Image size 512x512, CT slice
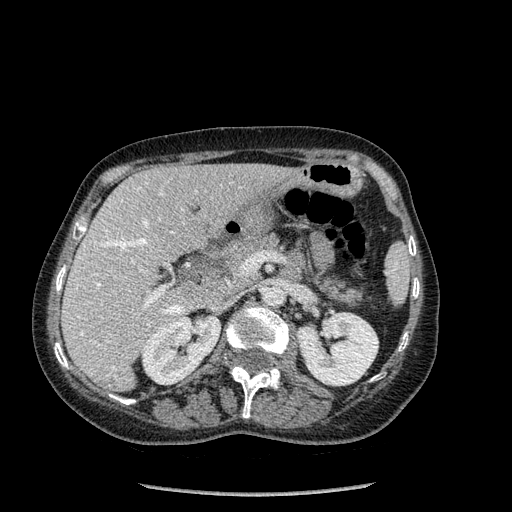
kidney:
  - (left=297, top=313, right=378, bottom=385)
  - (left=142, top=316, right=220, bottom=384)
bone:
  - (left=408, top=236, right=416, bottom=255)
  - (left=54, top=342, right=68, bottom=368)
  - (left=412, top=278, right=419, bottom=298)
  - (left=226, top=306, right=288, bottom=357)
  - (left=398, top=332, right=408, bottom=351)
  - (left=109, top=394, right=135, bottom=404)
  - (left=230, top=363, right=279, bottom=418)
  - (left=56, top=265, right=66, bottom=292)
focal_liver_lesion:
  - (left=100, top=375, right=115, bottom=386)
liver:
  - (left=62, top=164, right=299, bottom=391)